FLAIR MRI.
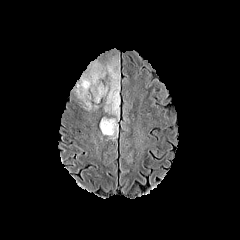
T1-weighted MR image.
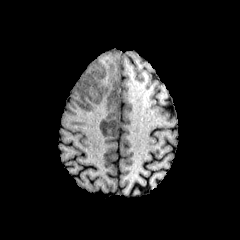
Post-contrast T1-weighted MR image.
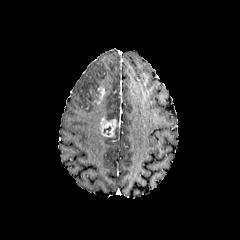
T2-weighted MR image.
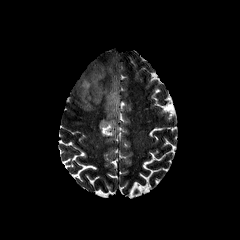
Head.
Enhancing tumor: (97, 86, 105, 100), (100, 118, 116, 136).
Edema: (110, 127, 118, 139), (105, 64, 120, 121), (75, 64, 105, 100).